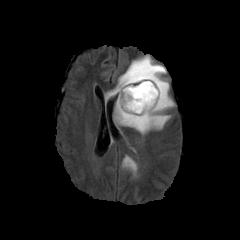
FLAIR MR image.
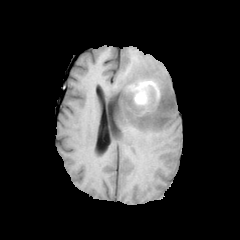
T1-weighted MR image.
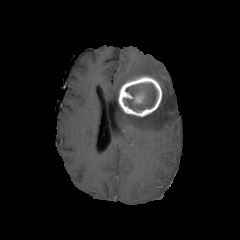
Post-contrast T1-weighted MR image of the same slice.
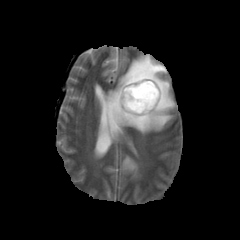
T2-weighted magnetic resonance of the same slice.
Brain
Edema at (111,55,174,133), (122,157,136,169).
Enhancing tumor at (118,75,162,116).
Non-enhancing tumor core at (125,83,156,110).